FLAIR MR.
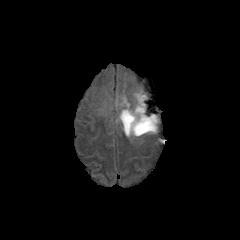
T1-weighted MR image.
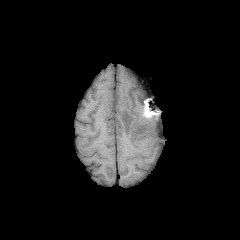
Post-contrast T1-weighted MR image.
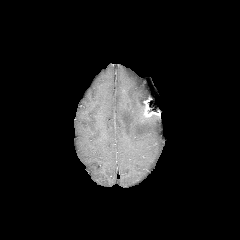
T2-weighted MR image.
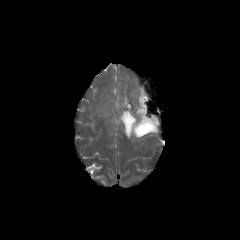
Head
edema: (x1=116, y1=88, x2=159, y2=139) | non-enhancing tumor core: (x1=124, y1=116, x2=133, y2=125), (x1=134, y1=113, x2=157, y2=134)